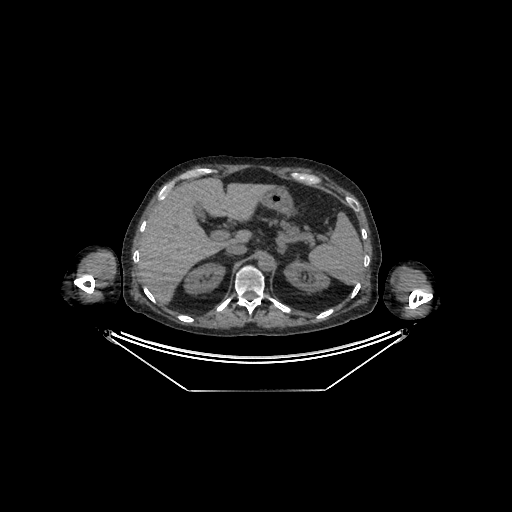 Computed tomography; Liver
<segmentation>
  <kidney>[x1=183, y1=263, x2=225, y2=294], [x1=283, y1=258, x2=329, y2=293]</kidney>
  <liver>[x1=136, y1=177, x2=275, y2=303]</liver>
</segmentation>